CT slice, Image width 446 mm
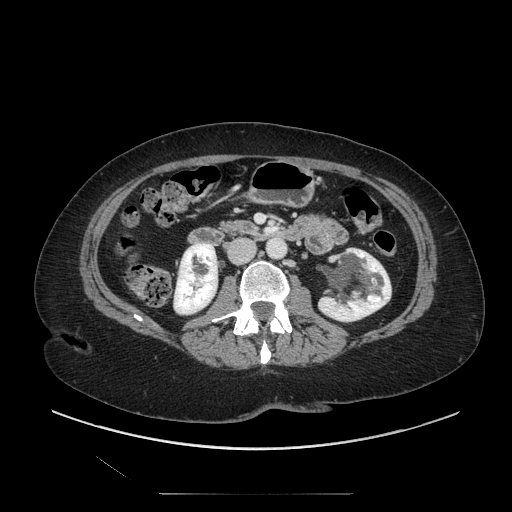 Findings:
* pancreas: 221:220:257:234